Brain. Slice index 121.
FLAIR MR.
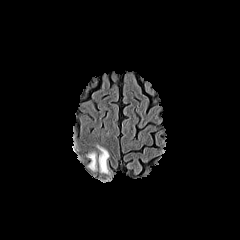
T1-weighted MR.
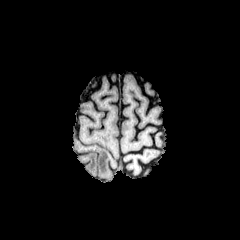
Post-contrast T1-weighted magnetic resonance.
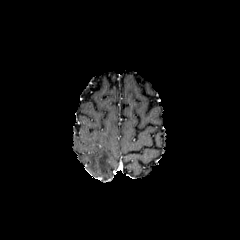
T2-weighted MR.
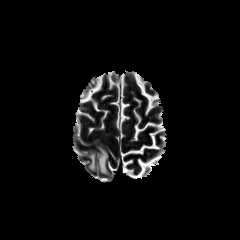
Findings:
• edema: <bbox>97, 146, 108, 174</bbox>, <bbox>88, 154, 96, 170</bbox>